512x512. CT. 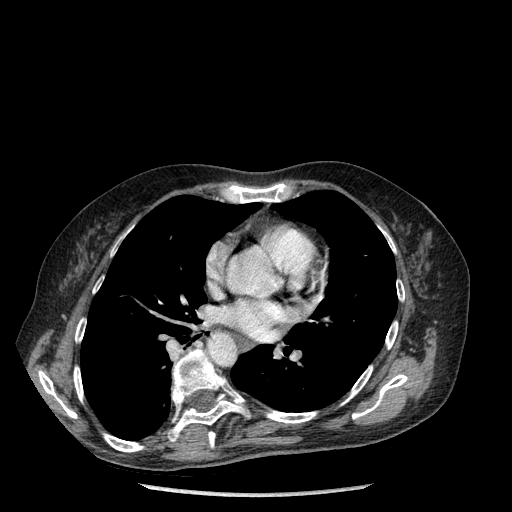

lung: (left=81, top=195, right=258, bottom=440), (left=231, top=190, right=397, bottom=412) | bone: (left=168, top=348, right=249, bottom=441), (left=379, top=226, right=396, bottom=253), (left=207, top=431, right=215, bottom=447), (left=103, top=434, right=143, bottom=452), (left=73, top=366, right=83, bottom=402), (left=385, top=321, right=397, bottom=349), (left=266, top=411, right=316, bottom=423), (left=396, top=279, right=404, bottom=301), (left=342, top=365, right=372, bottom=404), (left=352, top=374, right=407, bottom=419), (left=75, top=318, right=86, bottom=342), (left=38, top=370, right=77, bottom=418), (left=110, top=229, right=130, bottom=256), (left=225, top=183, right=288, bottom=203)